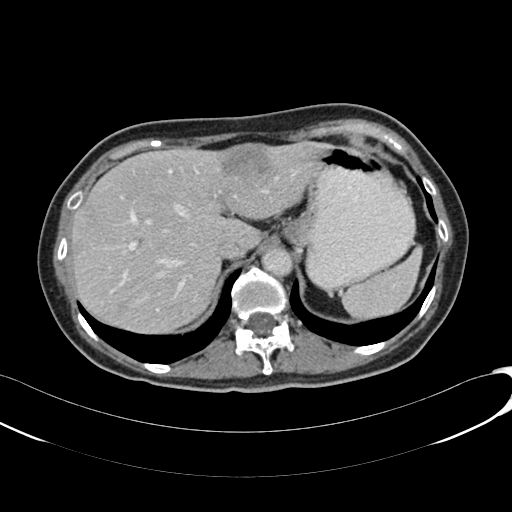

CT slice. 512x512.
* focal liver lesion: rect(219, 145, 274, 185); rect(118, 299, 127, 311)
* liver: rect(72, 142, 330, 330)